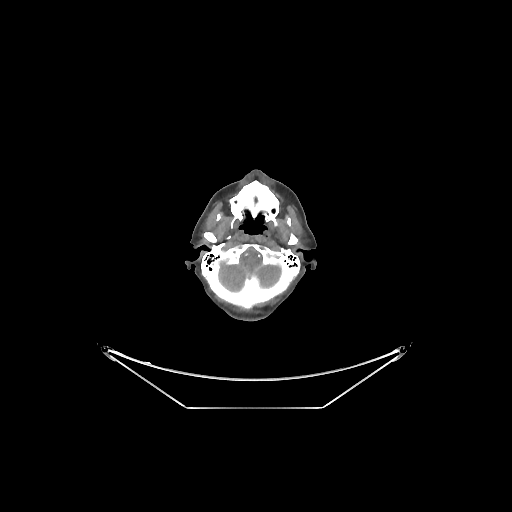 CT image. bone:
  - region(229, 180, 279, 227)
  - region(201, 240, 300, 309)
  - region(204, 230, 219, 242)
  - region(288, 233, 297, 244)
brain:
  - region(218, 247, 281, 291)